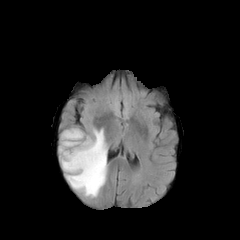
FLAIR magnetic resonance.
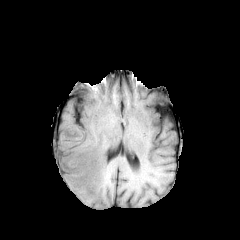
T1-weighted magnetic resonance.
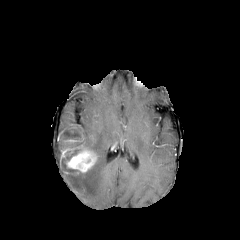
Post-contrast T1-weighted magnetic resonance of the same slice.
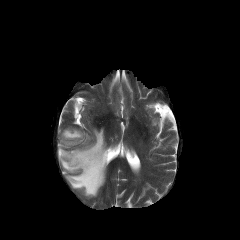
Same slice, T2-weighted MRI.
Edema — (62, 128, 107, 197), (61, 129, 84, 144).
Enhancing tumor — (59, 138, 98, 174).